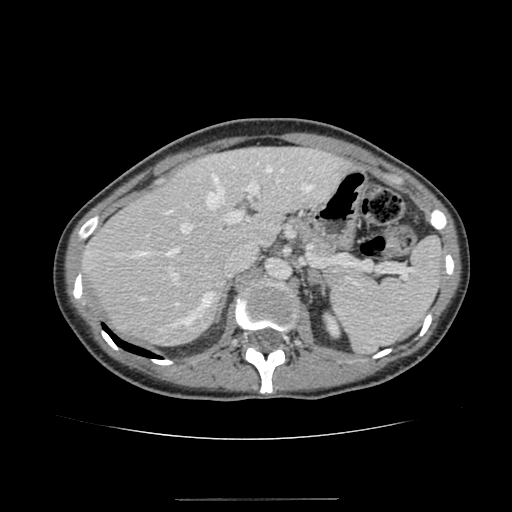 Liver, 512x512 px, CT scan slice

The liver appears at left=84, top=146, right=355, bottom=345. The kidney is bounded by left=328, top=318, right=337, bottom=333.